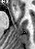 Medial temporal lobe | 35x49 px | MRI slice
Anterior hippocampus = 14 6 17 9.